FLAIR MRI.
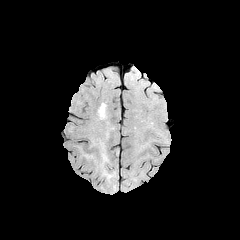
T1-weighted MR.
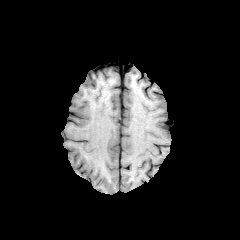
Post-contrast T1-weighted MR.
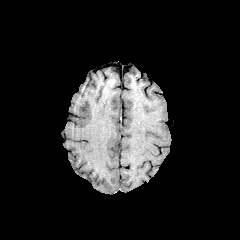
T2-weighted MR image.
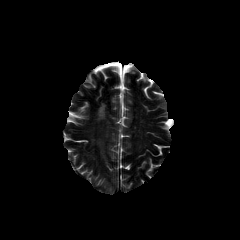
Image size 240x240.
Segmented structures:
- edema: 98,105,104,116